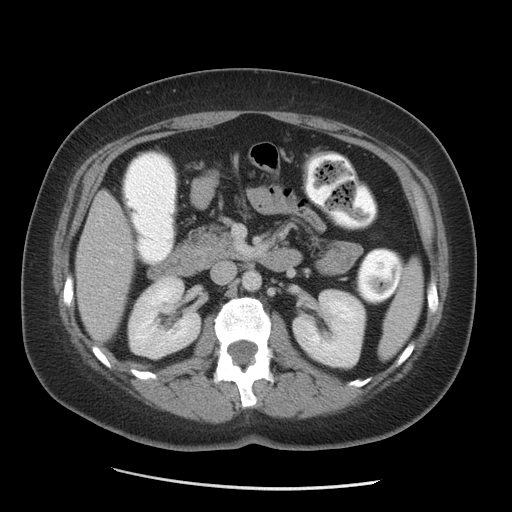

CT
2 kidney regions appear at box=[293, 290, 364, 366]; box=[129, 277, 199, 357]. The liver lies within box=[76, 191, 137, 340].